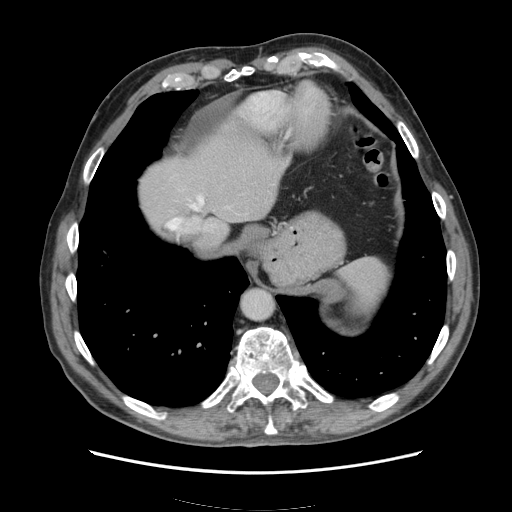 Abdomen | CT image
Segmented structures:
• spleen: l=336, t=258, r=392, b=325